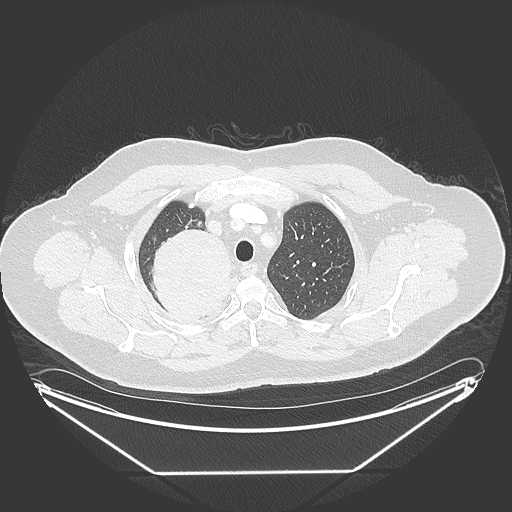

Thorax; 512x512; Computed tomography
<segmentation>
  <lung_tumor>bbox=[147, 229, 231, 322]</lung_tumor>
</segmentation>